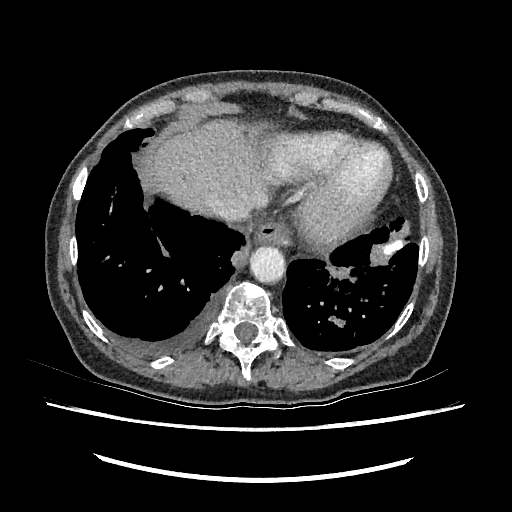 512x512; Computed tomography; Abdomen
Liver: bounding box (152, 121, 286, 215).